Image size 512x512 | CT image | Slice index 49 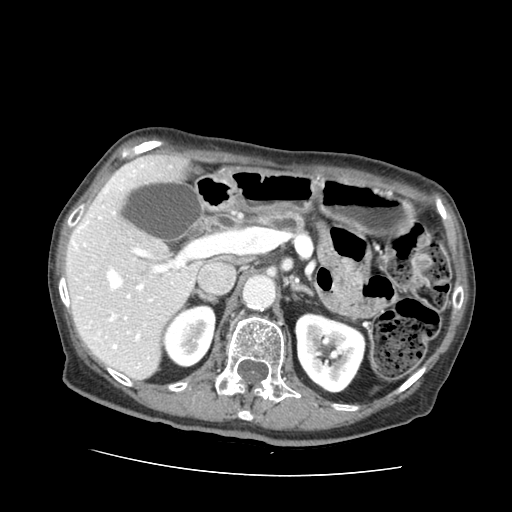 Pancreas — <box>252,210,310,236</box>.